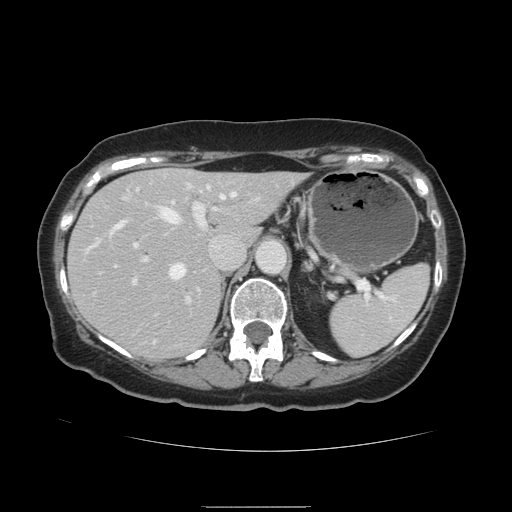

CT scan slice; 512x512 px; Abdomen

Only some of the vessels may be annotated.
<segmentation partial="true">
  <hepatic_vessel shown="15" total="18"><box>231,192,235,196</box>, <box>156,207,178,222</box>, <box>206,185,209,188</box>, <box>84,247,90,251</box>, <box>124,192,129,198</box>, <box>192,203,204,229</box>, <box>212,208,219,210</box>, <box>141,257,145,261</box>, <box>114,221,125,228</box>, <box>219,194,223,198</box>, <box>132,278,135,284</box>, <box>168,263,184,279</box>, <box>185,296,189,301</box>, <box>134,243,137,247</box>, <box>186,184,189,188</box></hepatic_vessel>
</segmentation>